CT scan slice, Slice 42 of 87 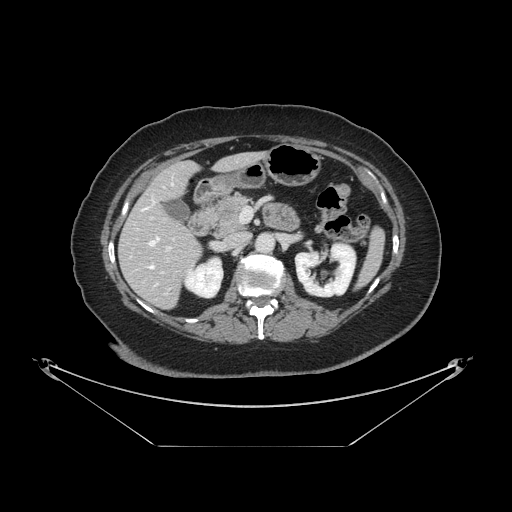

pancreatic_tumor:
  - 222 204 237 219
pancreas:
  - 209 196 248 238